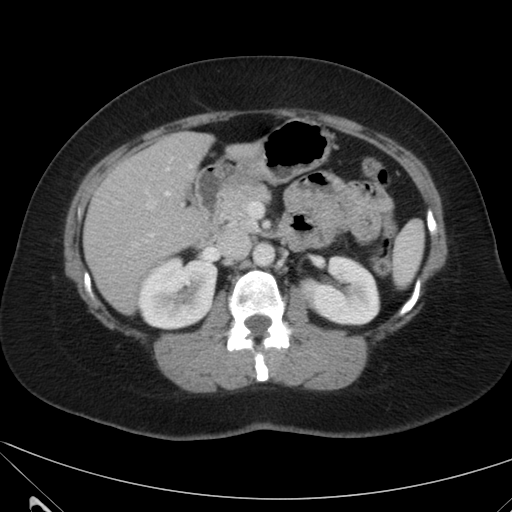
Abdomen. Image size 512x512. CT scan slice.
Liver at rect(84, 132, 213, 313); rect(226, 144, 259, 162).
Kidney at rect(306, 257, 377, 323); rect(139, 259, 216, 327).